Field of view 387x387 mm. CT scan slice. Slice index 497.

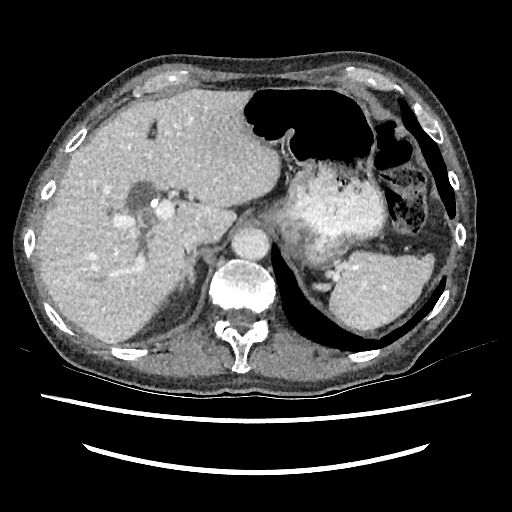
Liver — [x1=37, y1=91, x2=277, y2=342].